FLAIR MR.
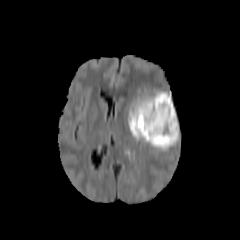
T1-weighted MRI.
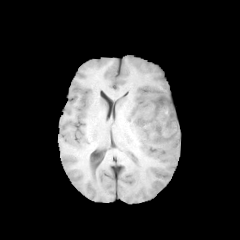
Post-contrast T1-weighted MR.
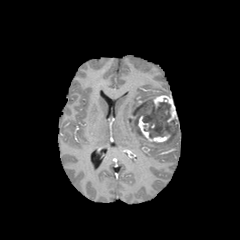
T2-weighted MR.
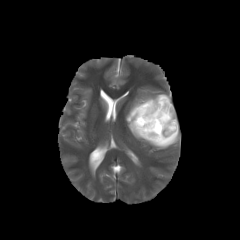
240x240 px | Brain
{"edema": ["126:87:180:150"], "enhancing_tumor": ["153:95:177:123", "138:115:170:142"], "non-enhancing_tumor_core": ["132:100:177:137"]}